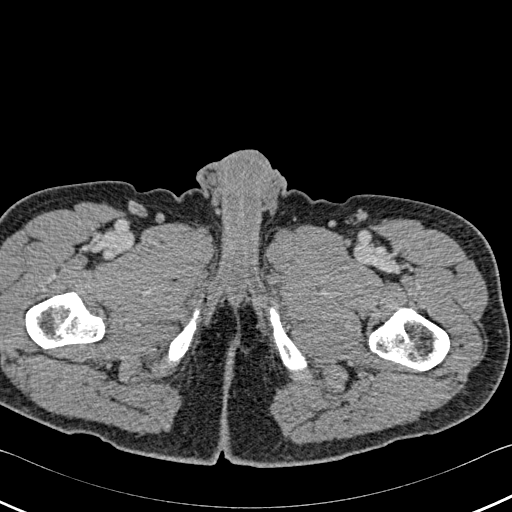
512x512 px; CT image
4 bone regions are bounded by box=[270, 306, 306, 371]; box=[169, 308, 198, 364]; box=[26, 292, 104, 348]; box=[369, 308, 449, 370].